Slice index 79. 512x512 px. CT scan slice.
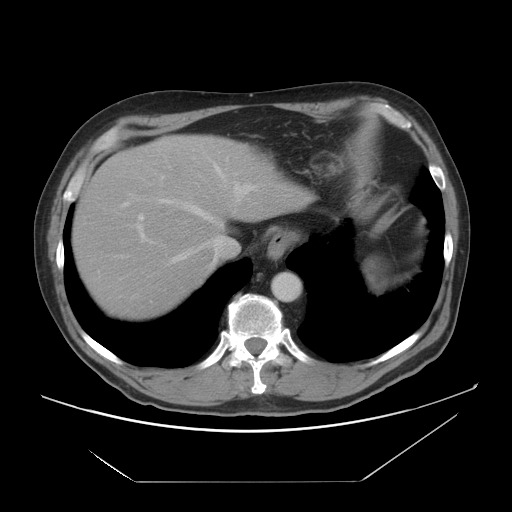

focal liver lesion: {"x1": 161, "y1": 204, "x2": 167, "y2": 213} | liver: {"x1": 73, "y1": 135, "x2": 315, "y2": 318}